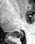
35x44; MRI
posterior_hippocampus:
  - region(8, 32, 23, 37)